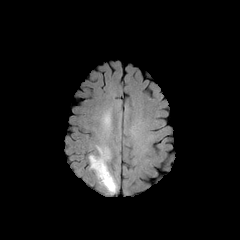
FLAIR MR.
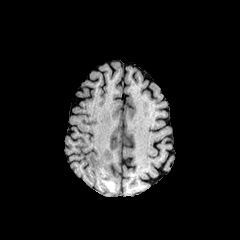
Same slice, T1-weighted MR image.
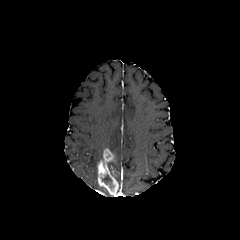
Post-contrast T1-weighted MR.
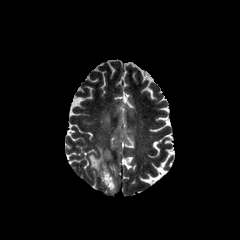
Same slice, T2-weighted MR image.
240x240
{
  "edema": [
    "[x1=100, y1=109, x2=111, y2=133]",
    "[x1=88, y1=145, x2=104, y2=170]"
  ],
  "non-enhancing_tumor_core": [
    "[x1=100, y1=173, x2=112, y2=184]"
  ],
  "enhancing_tumor": [
    "[x1=95, y1=148, x2=118, y2=194]"
  ]
}